FLAIR MR.
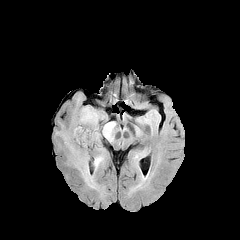
T1-weighted MR.
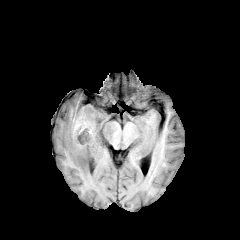
Post-contrast T1-weighted MR image.
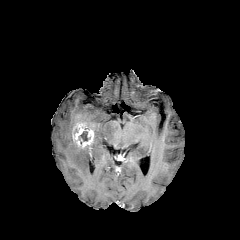
T2-weighted MRI.
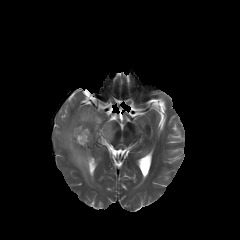
240x240 px | Brain
Enhancing tumor at 71, 123, 93, 147.
Edema at 61, 133, 99, 190; 102, 121, 114, 142; 79, 105, 104, 143; 93, 147, 105, 170.